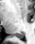
Magnetic resonance.

Segmented structures:
• posterior hippocampus: region(15, 33, 24, 38)